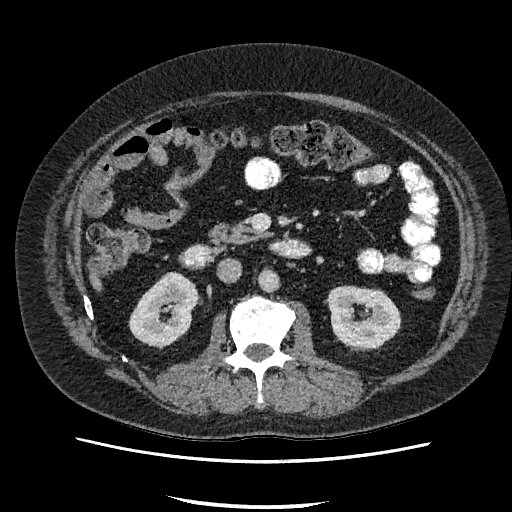

CT slice. Image size 512x512. liver:
  - l=93, t=277, r=99, b=286
kidney:
  - l=328, t=287, r=399, b=347
  - l=130, t=274, r=196, b=345